Slice index 52
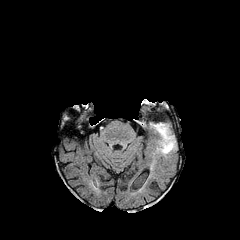
FLAIR MRI.
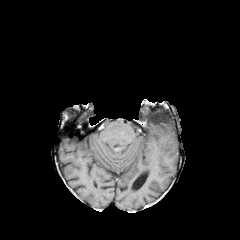
T1-weighted MR image.
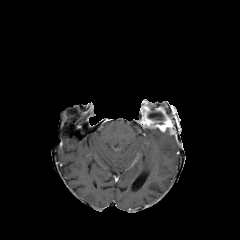
Post-contrast T1-weighted MRI of the same slice.
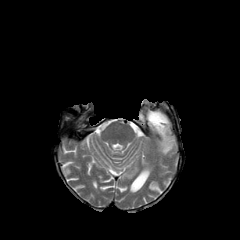
T2-weighted MR image.
The non-enhancing tumor core is located at bbox(141, 101, 168, 123). The edema is located at bbox(155, 131, 176, 157). The enhancing tumor is bounded by bbox(142, 119, 171, 133).